Computed tomography

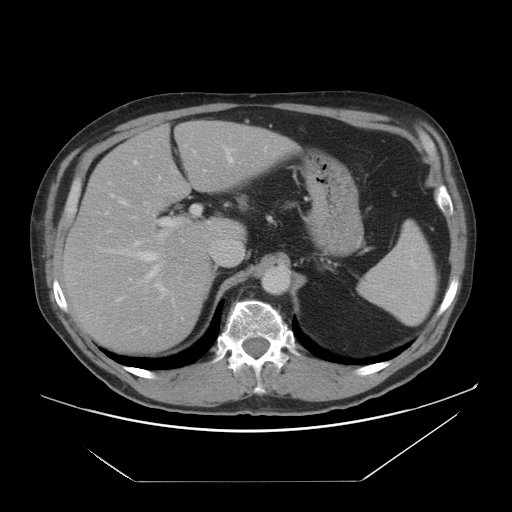
Segmented structures:
• liver: <box>59,120,300,353</box>